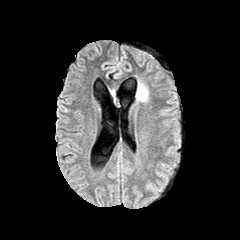
FLAIR MR image.
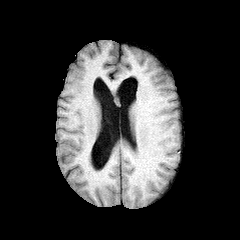
Same slice, T1-weighted MR.
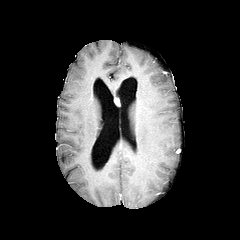
Post-contrast T1-weighted MR.
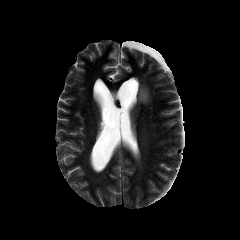
T2-weighted MR.
Brain, Image size 240x240
The edema lies within [x1=136, y1=83, x2=148, y2=103].